Slice 33/155. Brain.
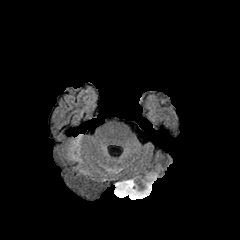
FLAIR MR image.
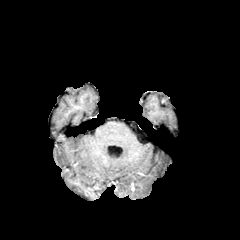
T1-weighted MRI of the same slice.
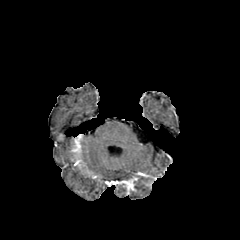
Post-contrast T1-weighted magnetic resonance of the same slice.
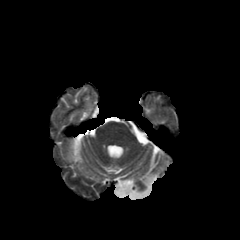
Same slice, T2-weighted MRI.
non-enhancing tumor core: bbox=[114, 183, 127, 194]; bbox=[130, 180, 139, 195]; bbox=[140, 175, 153, 186] | enhancing tumor: bbox=[116, 178, 137, 194] | edema: bbox=[114, 189, 127, 197]; bbox=[129, 180, 150, 199]